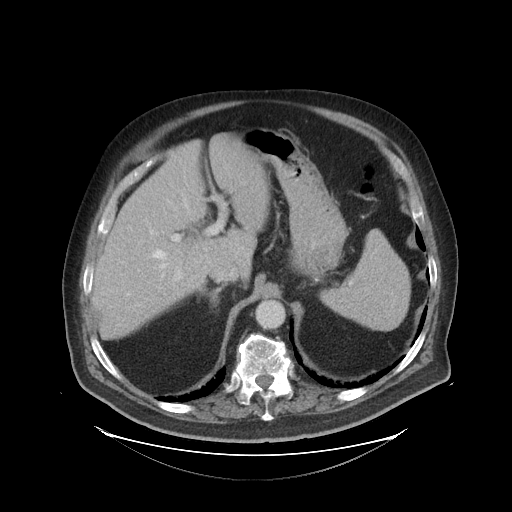 Abdomen, CT
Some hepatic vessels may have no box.
Segmented structures:
* hepatic vessel: (left=160, top=264, right=165, bottom=267), (left=184, top=199, right=188, bottom=207), (left=173, top=271, right=180, bottom=281), (left=172, top=236, right=178, bottom=240), (left=155, top=251, right=163, bottom=258)